FLAIR MRI.
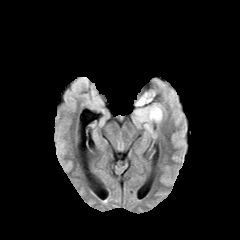
T1-weighted MR.
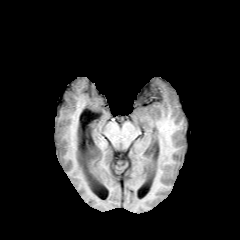
Post-contrast T1-weighted MRI.
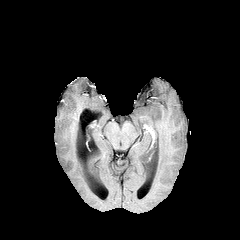
T2-weighted MR.
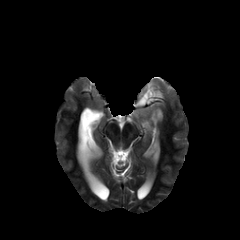
Annotated regions:
- edema: box(134, 99, 164, 123)
- non-enhancing tumor core: box(139, 86, 154, 104)